MRI slice 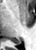
Segmented structures:
- posterior hippocampus: region(12, 40, 20, 44)